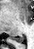
34x49 px; MRI
The posterior hippocampus is located at 10:35:23:42.